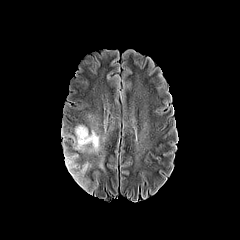
FLAIR MRI.
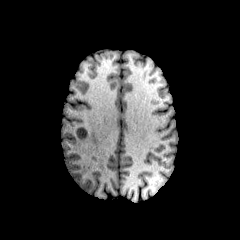
T1-weighted MR image of the same slice.
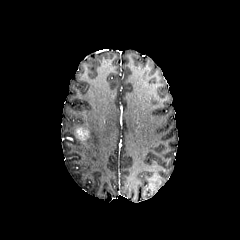
Post-contrast T1-weighted magnetic resonance.
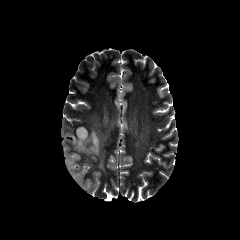
T2-weighted MR image.
Head
Annotated regions:
- edema: {"x1": 63, "y1": 153, "x2": 90, "y2": 189}, {"x1": 68, "y1": 128, "x2": 101, "y2": 154}
- enhancing tumor: {"x1": 75, "y1": 128, "x2": 88, "y2": 140}